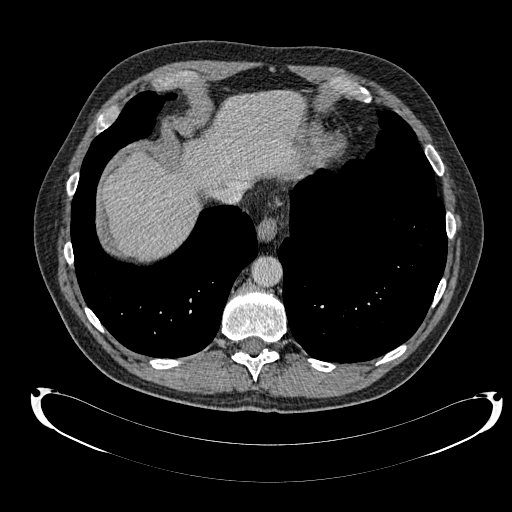 CT scan slice | 512x512 px
Liver — <bbox>102, 91, 303, 259</bbox>.